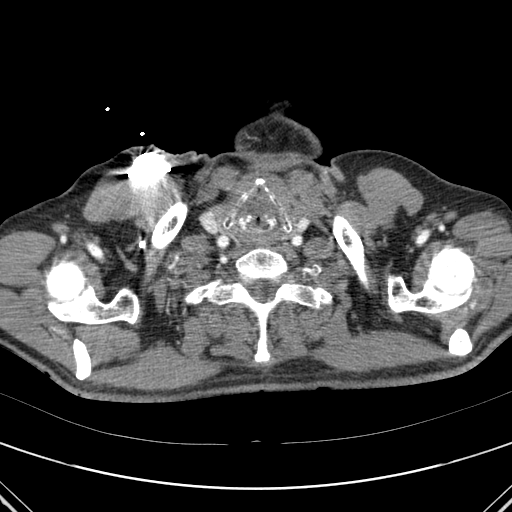

Image size 512x512, CT scan slice

bone:
  - 388:246:475:313
  - 73:339:91:379
  - 185:280:331:361
  - 45:261:139:324
  - 333:215:367:287
  - 236:248:287:280
  - 449:328:471:355
  - 151:201:187:250
  - 417:231:428:243